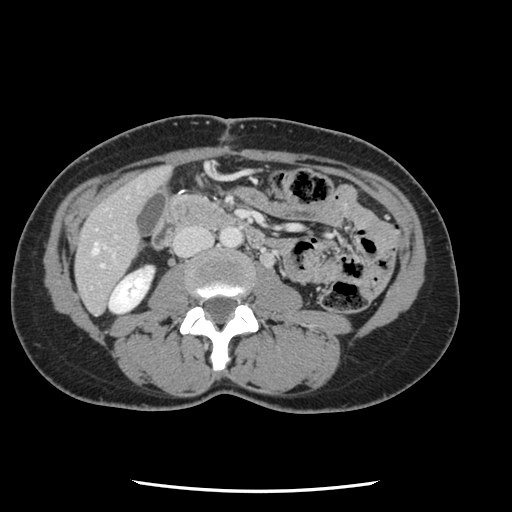

Liver | CT scan slice | Image size 512x512

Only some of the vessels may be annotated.
2 hepatic vessel regions appear at box=[92, 242, 98, 253]; box=[101, 264, 102, 266].